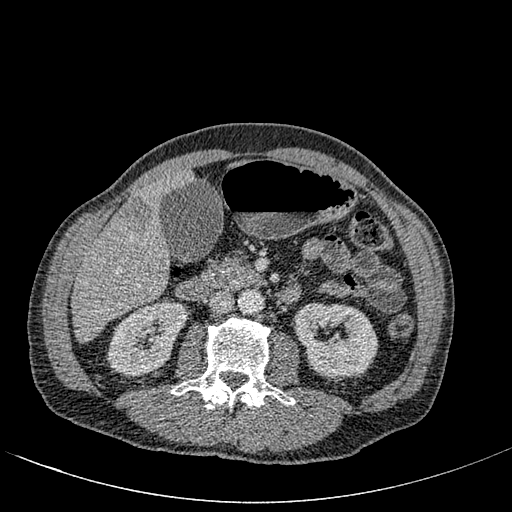 CT slice | Abdomen

Annotated regions:
• kidney: 295, 303, 377, 377; 108, 302, 187, 376
• liver: 229, 158, 248, 167; 74, 168, 195, 343
• hepatic lesion: 118, 198, 152, 232